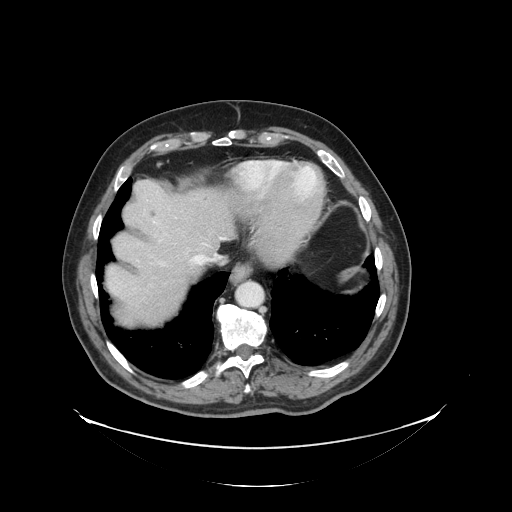

Abdomen | 512x512 | CT scan slice

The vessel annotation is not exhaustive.
{"hepatic_vessel": ["(154, 222, 156, 223)", "(213, 255, 217, 260)", "(221, 237, 224, 240)", "(191, 255, 209, 264)", "(204, 243, 208, 245)"]}